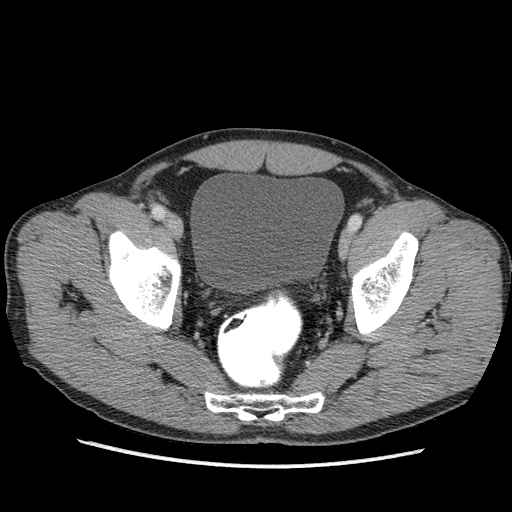

CT scan slice; Pelvis
<segmentation>
  <urinary_bladder>rect(190, 171, 343, 291)</urinary_bladder>
</segmentation>